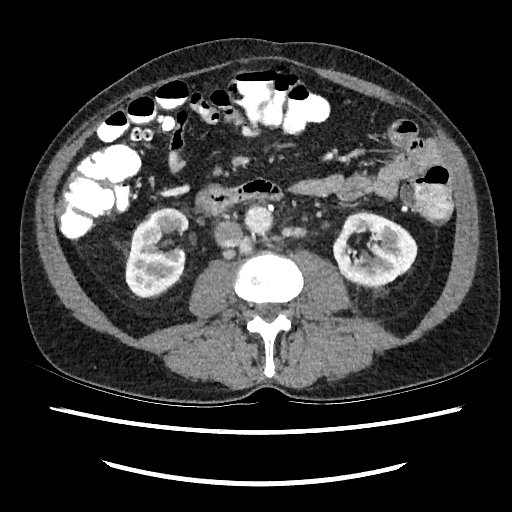
512x512 px; CT scan slice; Abdomen
Kidney — box(334, 213, 416, 284); box(126, 209, 187, 296).